Abdomen; Computed tomography
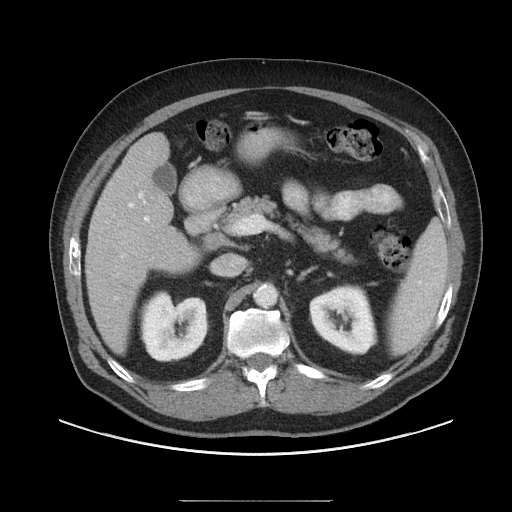

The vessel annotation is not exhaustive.
hepatic_vessel:
  - bbox=[129, 203, 133, 206]
  - bbox=[143, 201, 145, 202]
  - bbox=[121, 254, 124, 257]
  - bbox=[139, 193, 142, 197]
  - bbox=[144, 217, 149, 221]